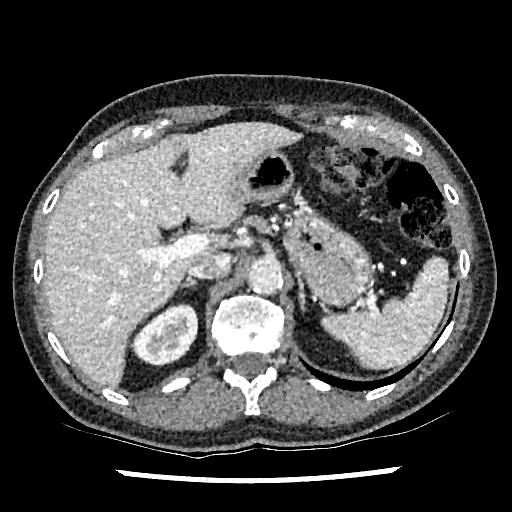

512x512 | CT

{"kidney": ["x1=135 y1=306 x2=196 y2=363"], "liver": ["x1=219 y1=235 x2=228 y2=245", "x1=45 y1=122 x2=301 y2=387"]}